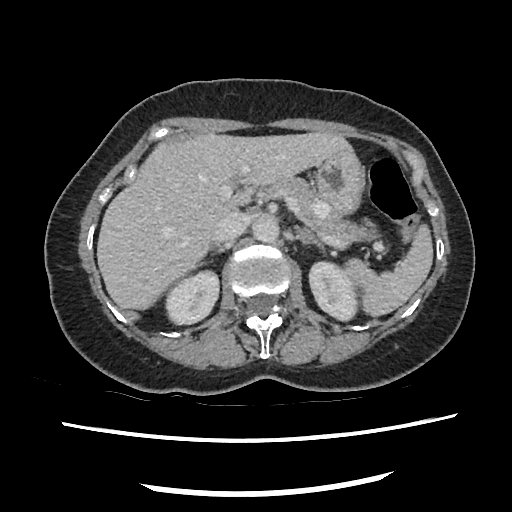

512x512; CT image
pancreatic tumor: (312, 201, 331, 219) | pancreas: (260, 177, 376, 239)